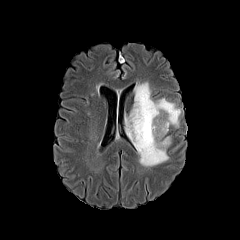
FLAIR MR.
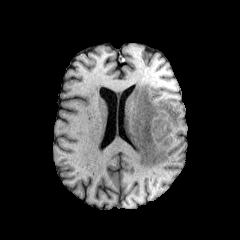
Same slice, T1-weighted magnetic resonance.
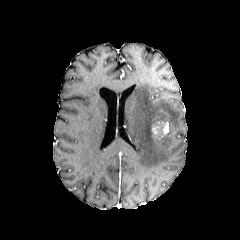
Post-contrast T1-weighted MRI.
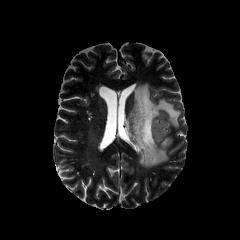
T2-weighted MR.
Image size 240x240
2 non-enhancing tumor core regions are bounded by region(153, 128, 171, 144); region(152, 111, 169, 126). The enhancing tumor lies within region(152, 121, 168, 137). The edema is bounded by region(125, 83, 180, 167).